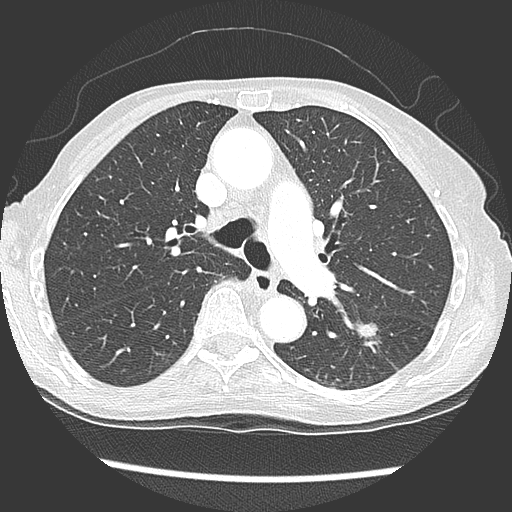
Image size 512x512, CT slice

Segmented structures:
* lung tumor: 353:320:380:339